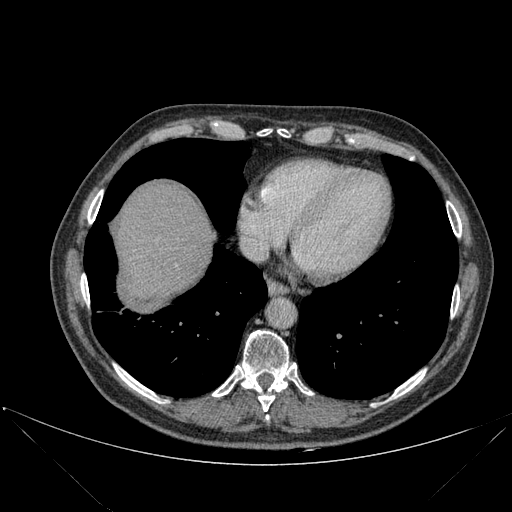 CT image.
bone: left=450, top=286, right=459, bottom=316; left=113, top=364, right=160, bottom=402; left=80, top=274, right=89, bottom=303; left=87, top=190, right=102, bottom=223; left=258, top=395, right=274, bottom=411; left=390, top=369, right=426, bottom=398; left=278, top=129, right=286, bottom=136; left=447, top=201, right=461, bottom=237; left=212, top=330, right=311, bottom=396 | lung: left=84, top=138, right=267, bottom=396; left=296, top=154, right=458, bottom=399 | liver: left=110, top=185, right=216, bottom=312